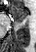 MR image | Medial temporal lobe
<segmentation>
  <anterior_hippocampus>[x1=10, y1=4, x2=28, y2=22]</anterior_hippocampus>
</segmentation>